Field of view 351 mm wide, 1.00 mm slice spacing; CT image

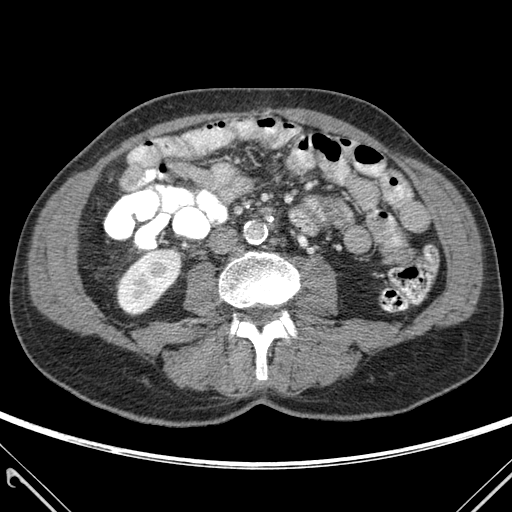

• kidney: <bbox>118, 250, 180, 313</bbox>
• bone: <bbox>231, 312, 295, 379</bbox>, <bbox>219, 252, 299, 307</bbox>